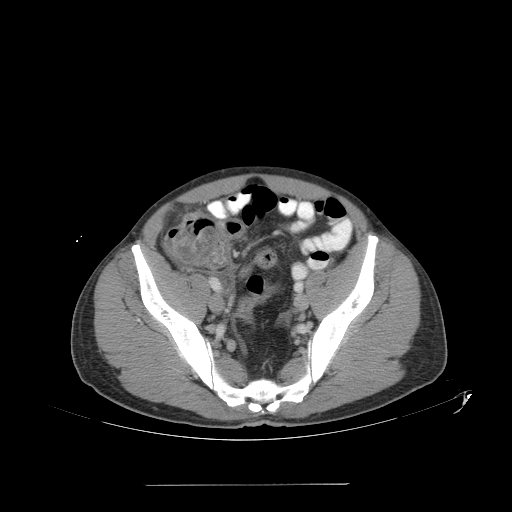 CT scan slice. The colon tumor is located at region(163, 228, 225, 268).